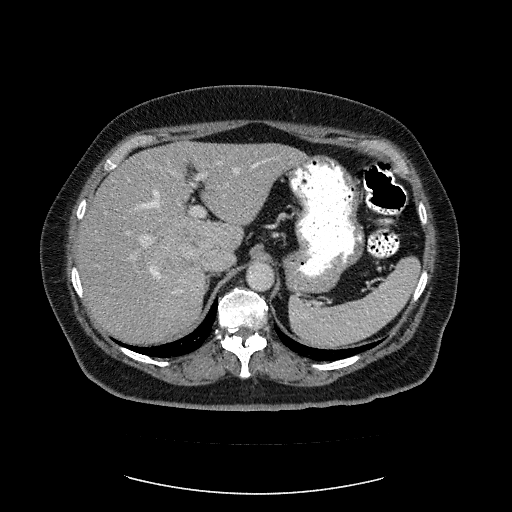

Image size 512x512, CT slice
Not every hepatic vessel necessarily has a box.
<segmentation partial="true">
  <liver_tumor><box>181,261,193,269</box></liver_tumor>
  <hepatic_vessel shown="15" total="18"><box>126,231,131,233</box>, <box>154,191,158,196</box>, <box>174,289,180,292</box>, <box>140,235,153,246</box>, <box>137,200,159,208</box>, <box>234,168,238,172</box>, <box>171,170,181,176</box>, <box>189,182,195,186</box>, <box>150,267,159,277</box>, <box>253,163,259,166</box>, <box>197,174,205,179</box>, <box>273,157,277,158</box>, <box>129,252,137,258</box>, <box>217,161,221,163</box>, <box>191,206,205,216</box></hepatic_vessel>
</segmentation>